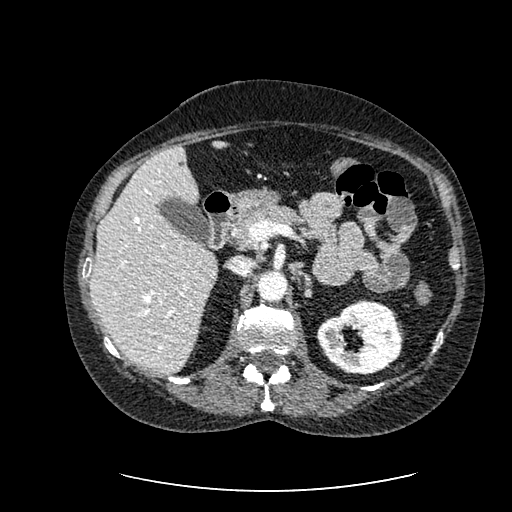

Computed tomography | 512x512 px
Segmented structures:
• kidney: rect(318, 301, 401, 373)
• liver: rect(212, 139, 227, 148); rect(92, 146, 216, 372)